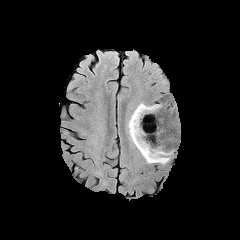
FLAIR MRI.
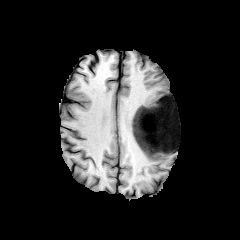
Same slice, T1-weighted magnetic resonance.
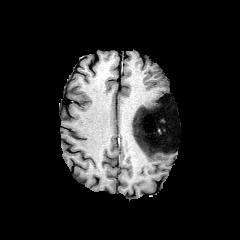
Post-contrast T1-weighted magnetic resonance.
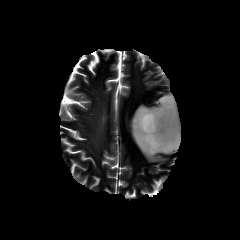
Same slice, T2-weighted MR.
Brain
Segmented structures:
• non-enhancing tumor core: {"x1": 132, "y1": 102, "x2": 176, "y2": 155}
• edema: {"x1": 127, "y1": 101, "x2": 175, "y2": 163}, {"x1": 140, "y1": 112, "x2": 150, "y2": 143}